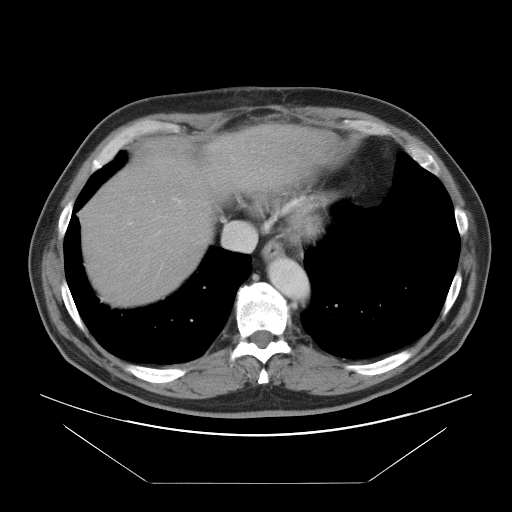

CT image
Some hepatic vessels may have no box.
Hepatic vessel: bounding box [130,222,131,223], [177,199,180,201].